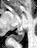 Magnetic resonance, 37x48 px, Hippocampus

Posterior hippocampus at bbox=[13, 30, 25, 42].